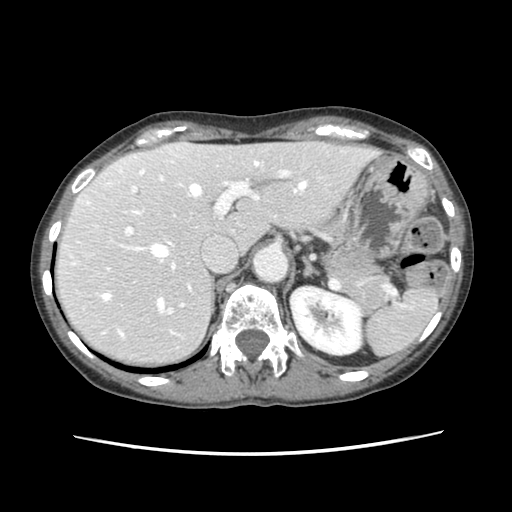 Computed tomography

* spleen: 367:291:437:354